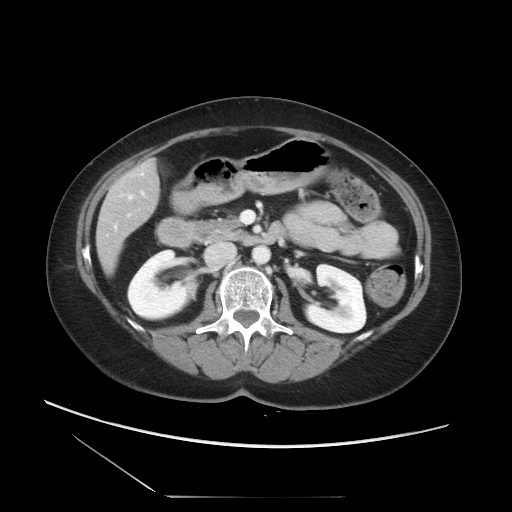
Image size 512x512, CT slice
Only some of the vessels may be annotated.
4 hepatic vessel regions are bounded by <bbox>121, 194, 133, 199</bbox>, <bbox>114, 226, 116, 230</bbox>, <bbox>141, 173, 143, 175</bbox>, <bbox>141, 192, 144, 195</bbox>.